Computed tomography | Abdomen
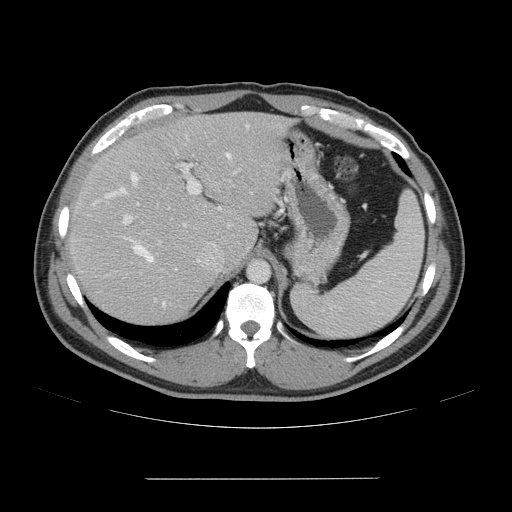 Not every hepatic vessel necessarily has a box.
13 hepatic vessel regions appear at x1=106, y1=188, x2=125, y2=197; x1=226, y1=154, x2=230, y2=157; x1=187, y1=178, x2=200, y2=193; x1=131, y1=173, x2=138, y2=181; x1=154, y1=299, x2=156, y2=300; x1=158, y1=241, x2=160, y2=243; x1=133, y1=245, x2=152, y2=261; x1=124, y1=215, x2=131, y2=223; x1=92, y1=202, x2=96, y2=204; x1=247, y1=124, x2=248, y2=127; x1=184, y1=224, x2=185, y2=225; x1=162, y1=302, x2=165, y2=307; x1=181, y1=163, x2=192, y2=173.